CT; Liver; Slice 26/43
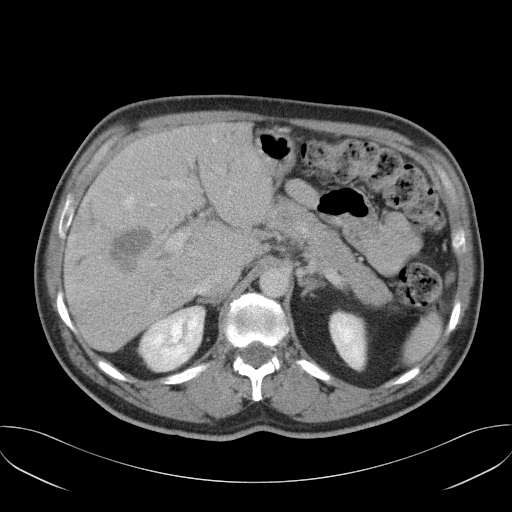
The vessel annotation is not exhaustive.
<segmentation>
  <liver_tumor>box=[108, 227, 152, 272]</liver_tumor>
  <hepatic_vessel>box=[166, 230, 189, 248]; box=[192, 280, 209, 292]; box=[170, 181, 183, 187]; box=[126, 199, 133, 207]</hepatic_vessel>
</segmentation>